Brain
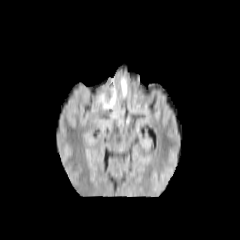
FLAIR magnetic resonance.
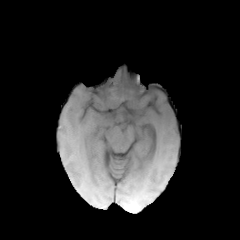
T1-weighted MR image of the same slice.
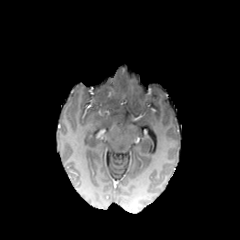
Post-contrast T1-weighted MR of the same slice.
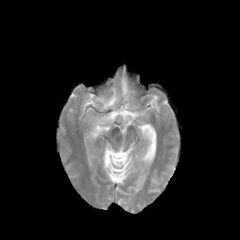
T2-weighted MR.
edema:
  - 121 78 126 95
non-enhancing_tumor_core:
  - 88 85 113 109